Slice 85/155. Field of view 240 mm wide, 1.00 mm slice spacing.
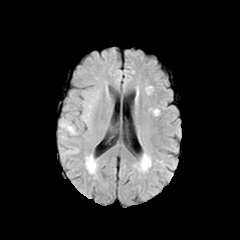
FLAIR MRI.
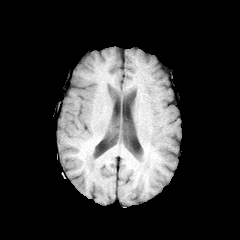
T1-weighted MRI of the same slice.
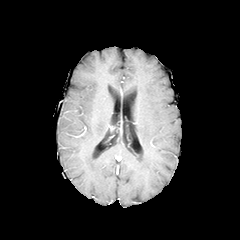
Post-contrast T1-weighted MRI.
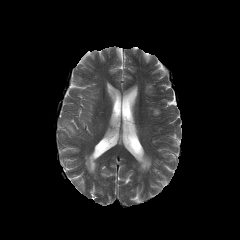
T2-weighted MR.
edema: bbox=[59, 121, 76, 134]; bbox=[86, 103, 92, 120]; bbox=[61, 148, 78, 154]